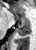
Image size 36x50 | MRI slice

posterior_hippocampus:
  - <box>15,23,29,35</box>
anterior_hippocampus:
  - <box>20,16,29,22</box>
  - <box>14,14,15,18</box>
  - <box>17,16,17,19</box>